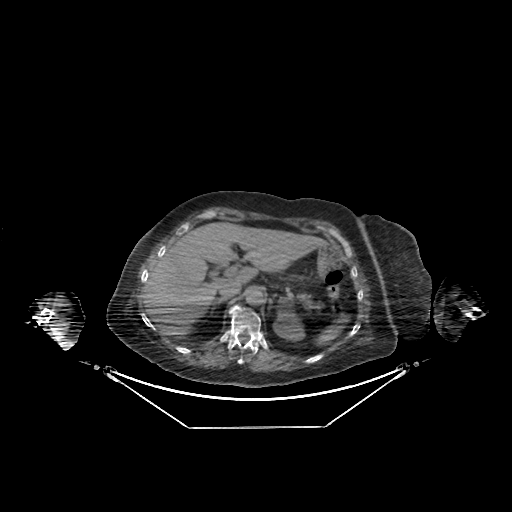

CT slice

Liver: (142, 220, 324, 343).
Kidney: (273, 302, 305, 341).